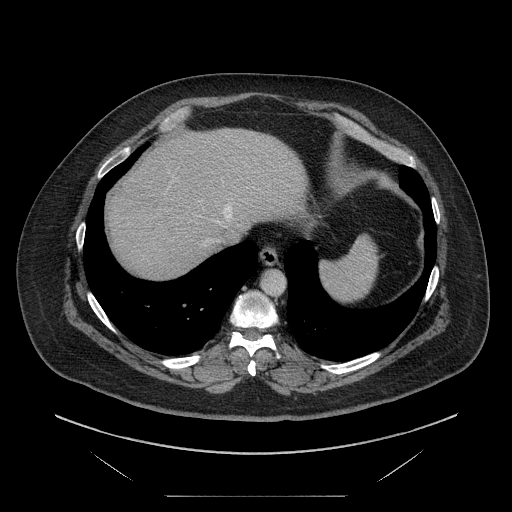
CT image.
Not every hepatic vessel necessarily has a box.
- hepatic vessel: [201, 238, 219, 245], [228, 241, 232, 241], [213, 198, 234, 234], [240, 232, 241, 233]